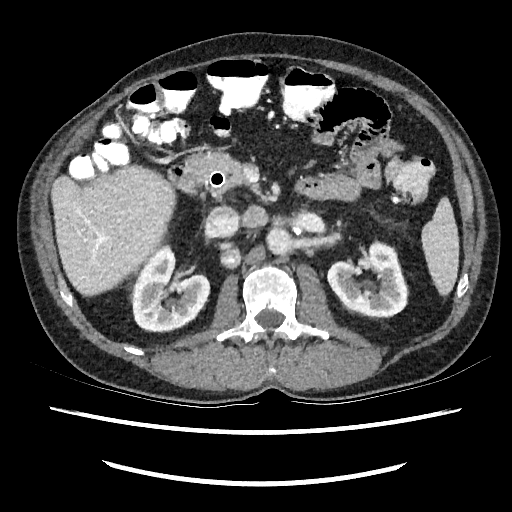 Abdomen, Computed tomography

<segmentation>
  <liver>bbox=[52, 166, 173, 294]</liver>
  <kidney>bbox=[133, 248, 209, 330]; bbox=[328, 244, 406, 316]</kidney>
</segmentation>